CT image.

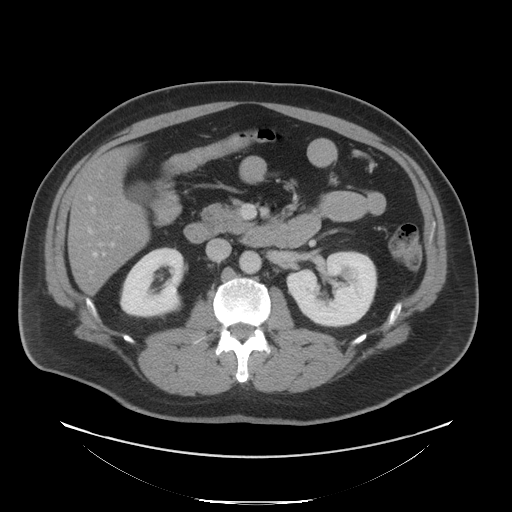

Segmented structures:
* pancreas: rect(201, 202, 251, 233)